Slice index 39. CT image.

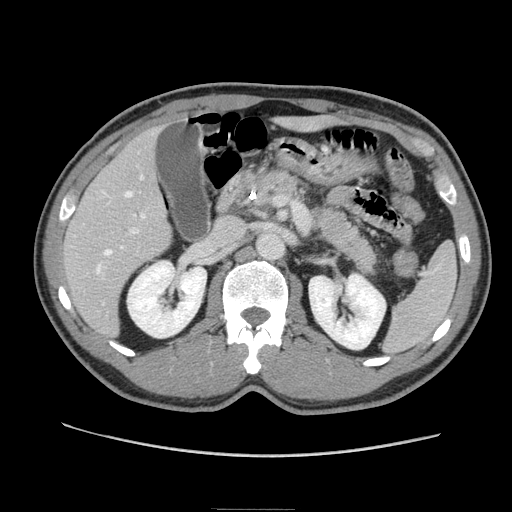 Pancreas at (251,170,306,206), (307,200,380,278).